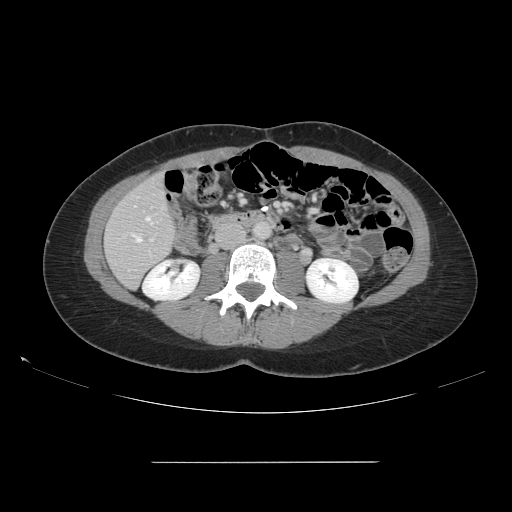
CT scan slice. Abdomen. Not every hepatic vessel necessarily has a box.
3 hepatic vessel regions appear at (146,217,152,224), (131,234,141,242), (148,250,149,252).